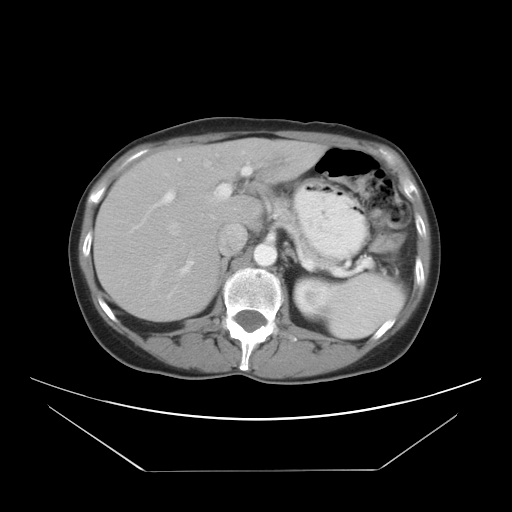 Computed tomography; Liver

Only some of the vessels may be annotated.
Hepatic vessel at box(241, 169, 241, 173); box(241, 150, 244, 153); box(177, 156, 179, 159); box(190, 250, 192, 255); box(167, 222, 177, 234); box(167, 289, 173, 297); box(205, 195, 213, 201); box(255, 208, 257, 212); box(131, 193, 171, 230); box(167, 254, 168, 255); box(245, 162, 250, 169); box(178, 258, 192, 275); box(216, 185, 228, 194); box(174, 286, 175, 288); box(168, 188, 174, 196).